Image size 512x512; CT image
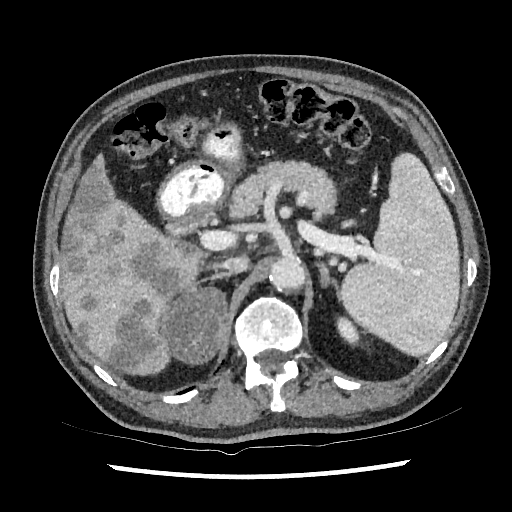
kidney: 338, 318, 358, 342 | hepatic lesion: 173, 241, 197, 256; 128, 238, 185, 297; 107, 298, 161, 370; 100, 215, 127, 259; 80, 295, 97, 311; 78, 325, 91, 344; 104, 262, 121, 277; 62, 162, 111, 276 | liver: 61, 156, 204, 374